CT slice; Image size 512x512; Abdomen; Slice index 54

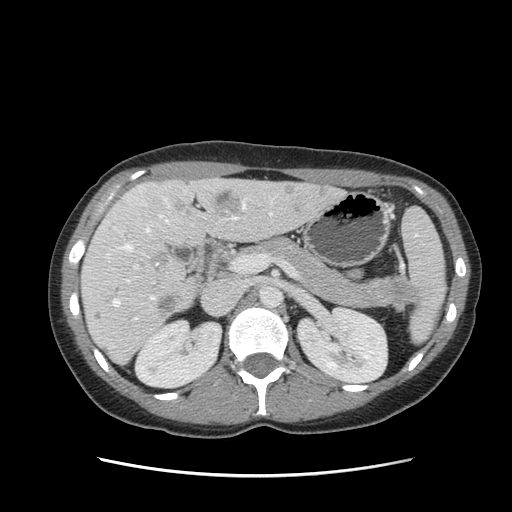

Findings:
• pancreas: [244,237,394,308]
• pancreatic tumor: [377,276,419,311]